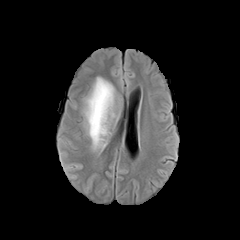
FLAIR MRI.
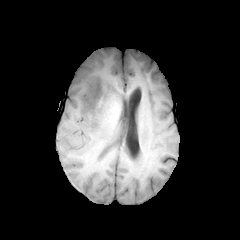
T1-weighted magnetic resonance of the same slice.
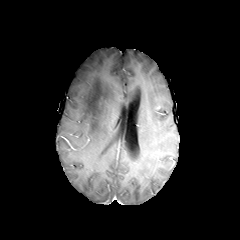
Same slice, post-contrast T1-weighted magnetic resonance.
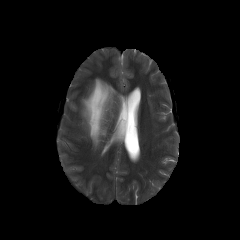
Same slice, T2-weighted MR image.
Brain.
edema: x1=82, y1=77, x2=114, y2=148